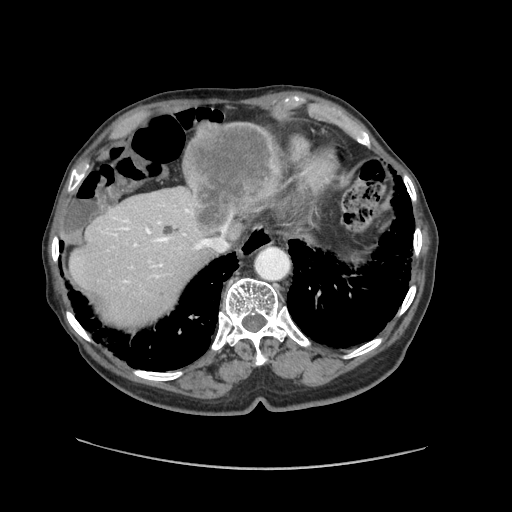 CT.

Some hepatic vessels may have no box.
Segmented structures:
• hepatic vessel: box=[159, 264, 161, 266]; box=[134, 243, 136, 246]; box=[221, 225, 227, 233]; box=[158, 222, 159, 223]; box=[152, 237, 170, 242]; box=[194, 236, 227, 251]
• liver tumor: box=[185, 126, 276, 230]